FLAIR MR.
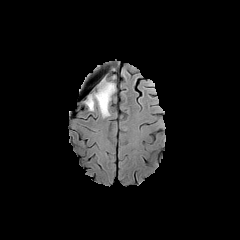
T1-weighted magnetic resonance.
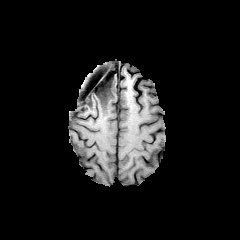
Post-contrast T1-weighted MR image.
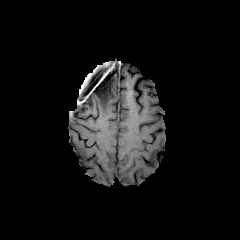
T2-weighted MR image.
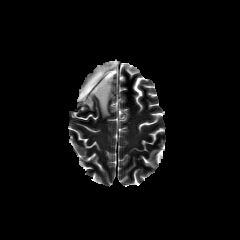
Brain
<segmentation>
  <non-enhancing_tumor_core>x1=98, y1=103, x2=109, y2=113; x1=82, y1=78, x2=111, y2=109</non-enhancing_tumor_core>
  <edema>x1=93, y1=78, x2=115, y2=117</edema>
</segmentation>